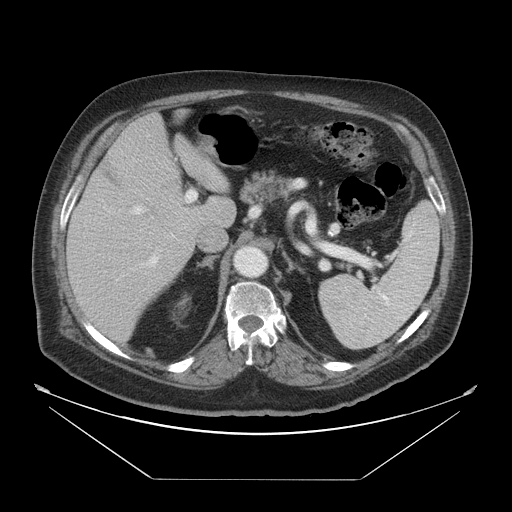
Computed tomography
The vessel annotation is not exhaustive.
6 hepatic vessel regions are bounded by 185 190 196 202, 131 268 133 269, 199 228 226 250, 130 206 144 214, 140 249 161 267, 170 233 174 237. 2 liver tumor regions are located at 98 153 130 191, 139 209 156 223.